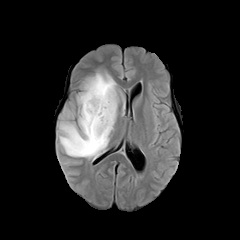
FLAIR MR.
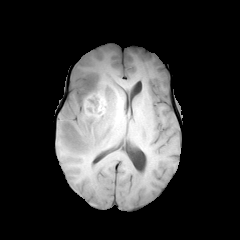
T1-weighted magnetic resonance.
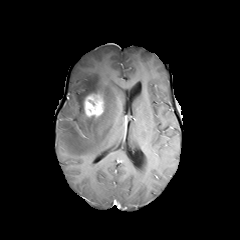
Same slice, post-contrast T1-weighted MR.
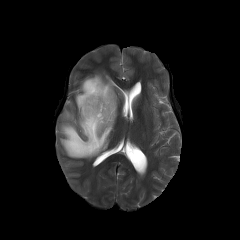
Same slice, T2-weighted MRI.
Brain.
<segmentation>
  <edema>[x1=56, y1=72, x2=118, y2=161]</edema>
  <enhancing_tumor>[x1=85, y1=96, x2=103, y2=116]</enhancing_tumor>
</segmentation>